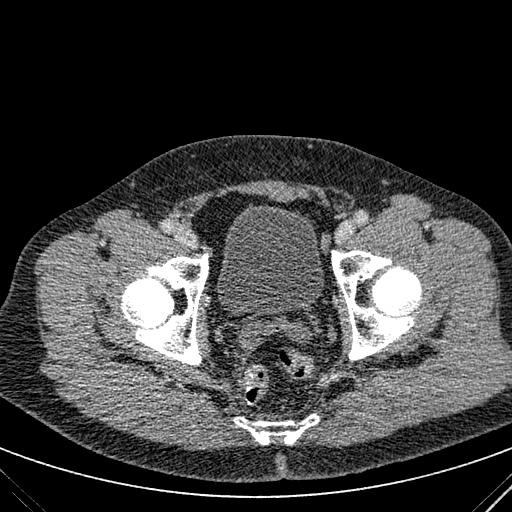
CT slice
{
  "urinary_bladder": [
    "x1=217 y1=203 x2=324 y2=316"
  ]
}